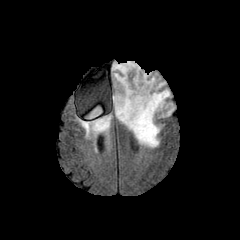
FLAIR MRI.
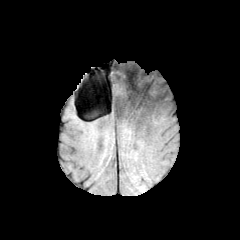
T1-weighted MR of the same slice.
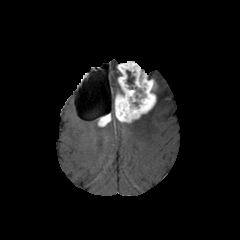
Post-contrast T1-weighted magnetic resonance.
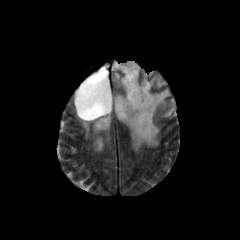
T2-weighted MR image.
Image size 240x240 | Brain
edema: x1=122, y1=75, x2=174, y2=147; x1=112, y1=62, x2=119, y2=95; x1=82, y1=107, x2=109, y2=133 | non-enhancing tumor core: x1=126, y1=70, x2=134, y2=84 | enhancing tumor: x1=114, y1=61, x2=156, y2=121; x1=98, y1=114, x2=110, y2=126